Computed tomography; Field of view 438 mm wide, 0.70 mm slice spacing 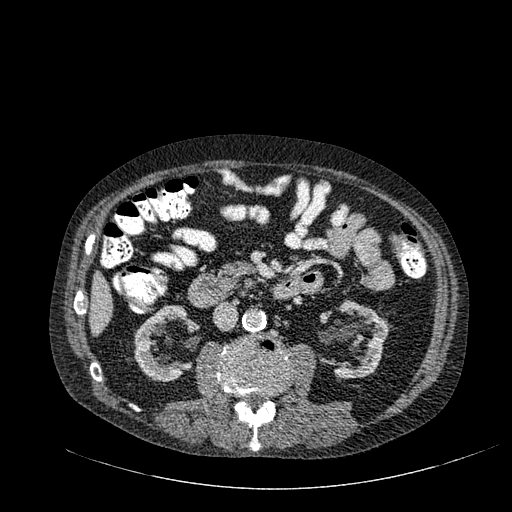
<segmentation>
  <kidney>box(184, 337, 198, 348); box(319, 311, 331, 323); box(134, 305, 199, 381); box(319, 301, 388, 378)</kidney>
  <liver>box(91, 273, 111, 334)</liver>
</segmentation>